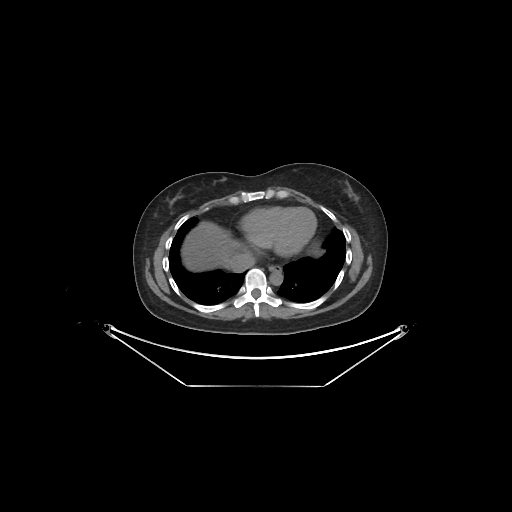 Abdomen | CT slice | Image size 512x512

liver: box(183, 223, 253, 267)